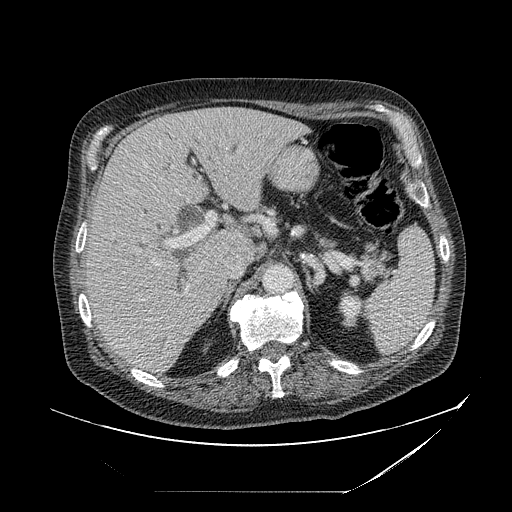 CT
pancreas: <box>359,243,385,282</box>, <box>316,231,336,247</box>